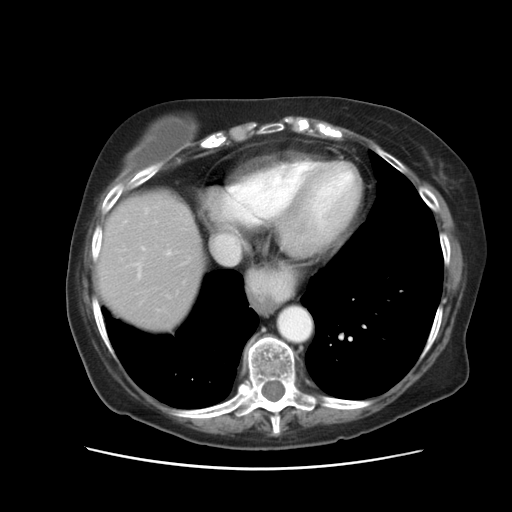 Liver. CT scan slice. Image size 512x512.
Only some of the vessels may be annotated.
Hepatic vessel = [142,248,143,250], [144,209,147,213], [213,231,240,265], [228,226,230,228], [164,251,170,254], [132,263,140,278].